CT slice; 512x512 px; Field of view 400x400 mm; Slice 448/761
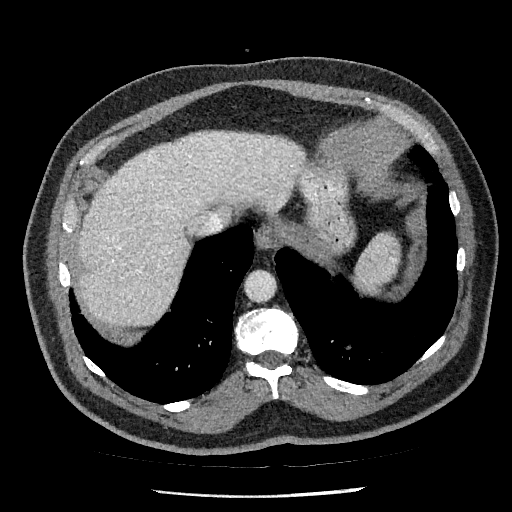 Liver at (left=78, top=131, right=304, bottom=326).